240x240 | Slice 108 of 155 | Head
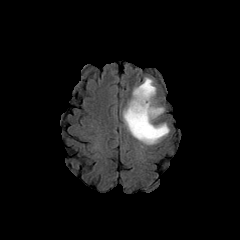
FLAIR MR image.
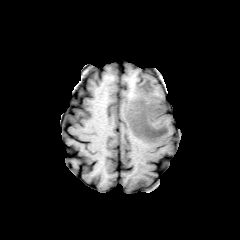
Same slice, T1-weighted MRI.
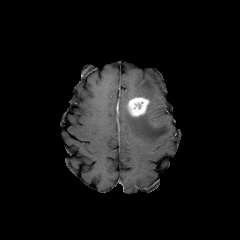
Same slice, post-contrast T1-weighted magnetic resonance.
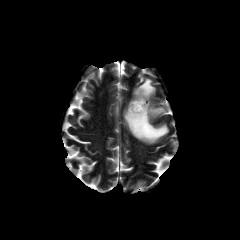
Same slice, T2-weighted magnetic resonance.
The edema is located at [123, 77, 169, 144]. The enhancing tumor appears at [127, 96, 150, 117].